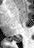 MR
The posterior hippocampus is bounded by (left=12, top=37, right=21, bottom=41).